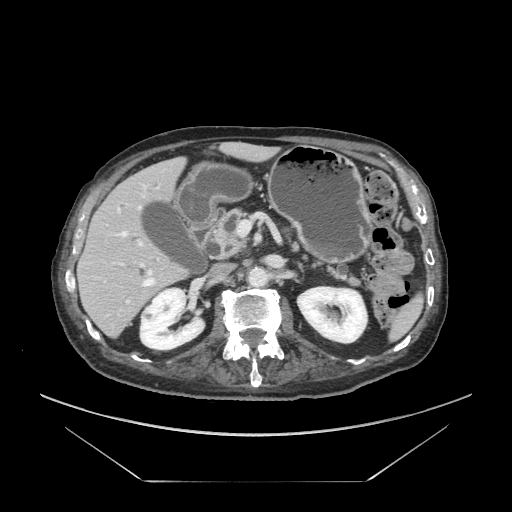

CT image; 512x512
2 pancreas regions are located at 215,209,243,257; 336,264,348,278.